CT. Pelvis.
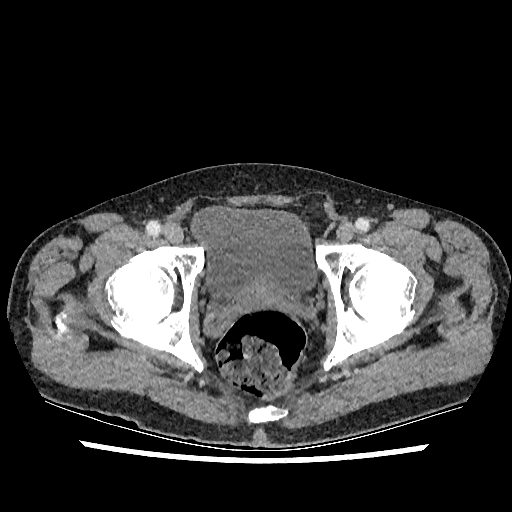 The urinary bladder is located at <bbox>193, 203, 318, 325</bbox>.